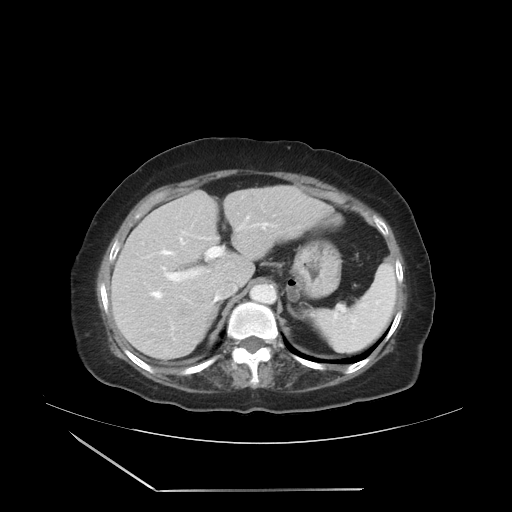

CT scan slice

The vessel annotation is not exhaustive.
Segmented structures:
* hepatic vessel: bbox(143, 256, 149, 258); bbox(238, 216, 275, 229); bbox(196, 236, 210, 240); bbox(179, 231, 190, 245); bbox(206, 247, 220, 258); bbox(150, 288, 163, 299); bbox(180, 296, 189, 301); bbox(213, 300, 214, 302); bbox(161, 266, 208, 282); bbox(141, 242, 142, 244); bbox(160, 249, 175, 254); bbox(171, 322, 174, 329)